Image size 36x52, Field of view 36x52 mm, Magnetic resonance 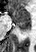

Posterior hippocampus: bounding box region(16, 23, 29, 30).
Anterior hippocampus: bounding box region(7, 6, 29, 22).